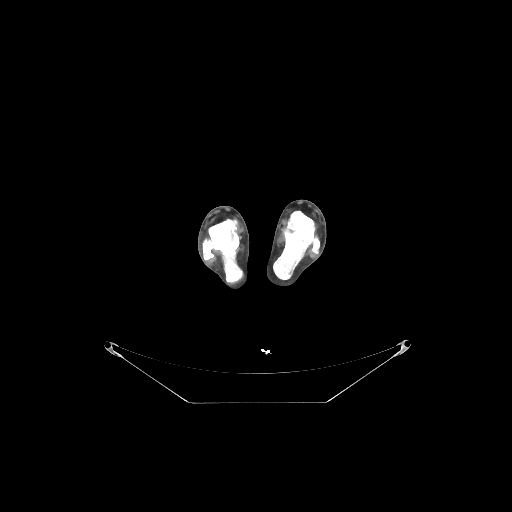 CT slice

bone:
  - 203,219,242,282
  - 273,211,319,279